FLAIR magnetic resonance.
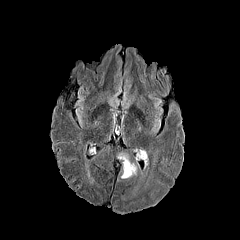
T1-weighted MR.
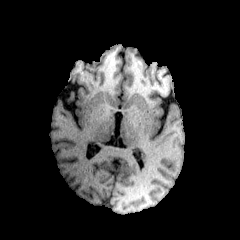
Post-contrast T1-weighted magnetic resonance.
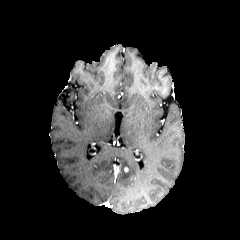
T2-weighted MRI.
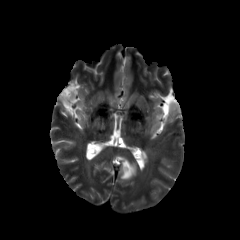
240x240. Head.
Edema: bounding box rect(149, 121, 159, 134); rect(116, 156, 136, 179); rect(140, 148, 147, 167).